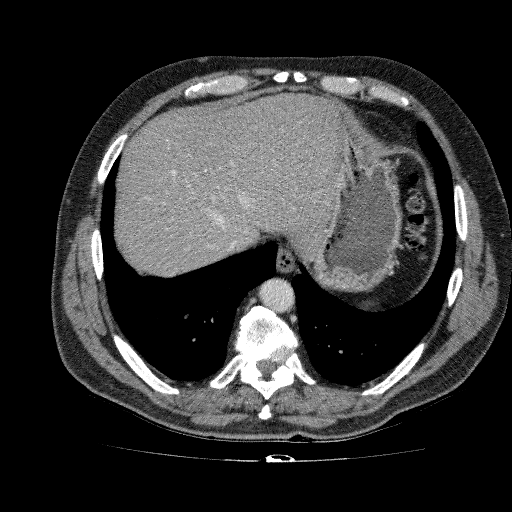 CT scan slice | 512x512 px
liver:
  - (114,93,339,277)